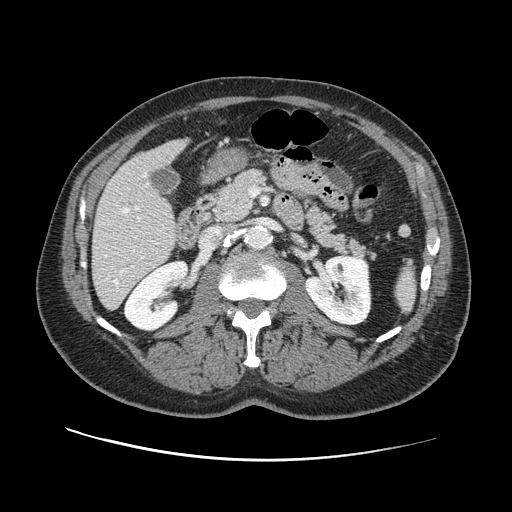 512x512. Abdomen. CT. Pancreas — bbox=[207, 167, 270, 223]; bbox=[301, 199, 375, 262].